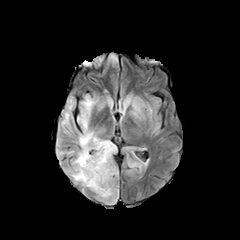
FLAIR MRI.
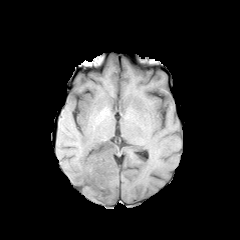
T1-weighted MR.
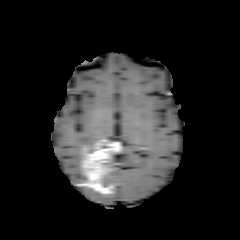
Same slice, post-contrast T1-weighted magnetic resonance.
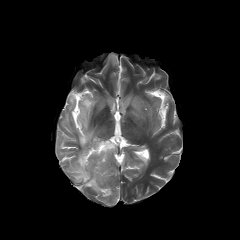
T2-weighted MR image.
Brain
Annotated regions:
• enhancing tumor: 78, 140, 117, 195
• non-enhancing tumor core: 101, 172, 113, 191; 82, 140, 100, 155; 102, 158, 111, 171
• edema: 61, 94, 107, 147; 65, 149, 85, 182; 104, 170, 115, 184